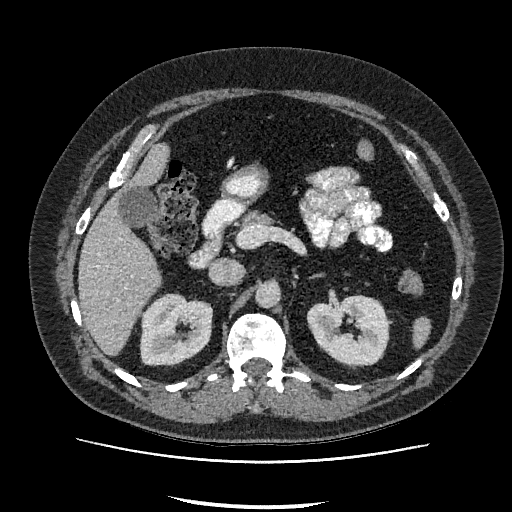
Computed tomography, Liver
Liver at region(78, 142, 167, 354).
Kidney at region(308, 296, 387, 364); region(141, 295, 211, 363).